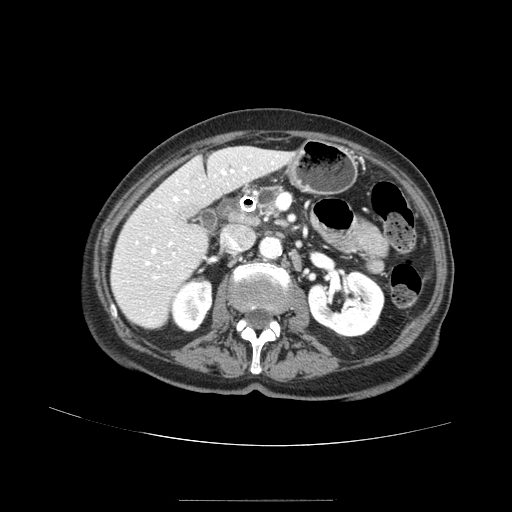
Abdomen. CT scan slice.

Pancreas at (258, 187, 281, 213).